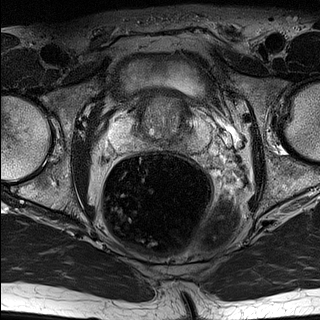
T2-weighted MR image.
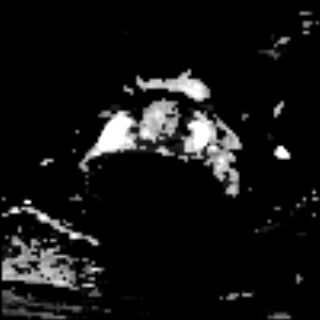
ADC MR.
Pelvis
prostate_peripheral_zone:
  - 113, 111, 207, 151
prostate_transition_zone:
  - 133, 107, 197, 141